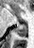
MRI slice; Medial temporal lobe

posterior hippocampus: bbox=[14, 25, 26, 36]